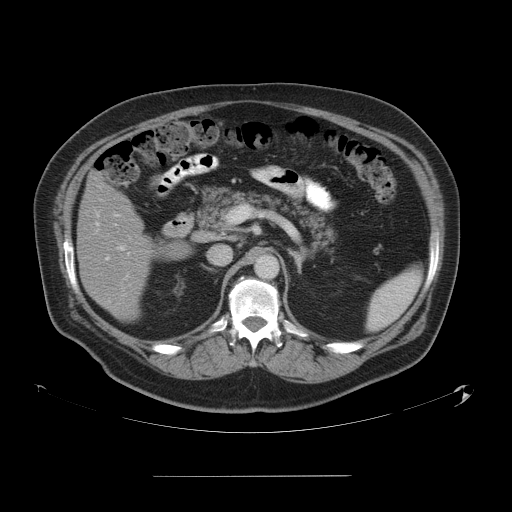

CT image, Liver
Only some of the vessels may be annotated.
Hepatic vessel at 106, 257, 108, 259; 96, 223, 98, 230; 119, 246, 124, 250.